CT slice | Slice 67/113 | Abdomen

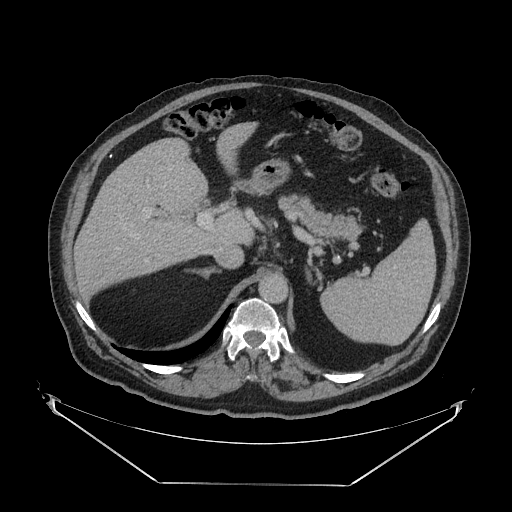

- pancreas: <box>280,197,359,239</box>